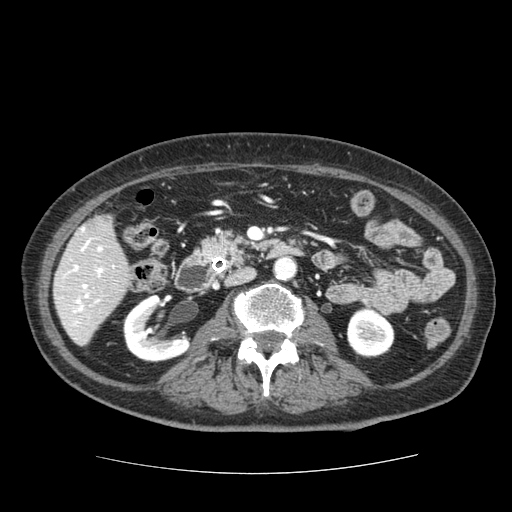 Abdomen; CT
Segmented structures:
- pancreas: 198:233:251:265